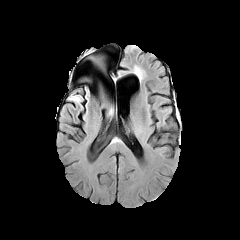
FLAIR MR.
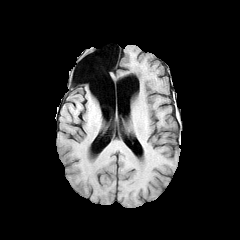
T1-weighted MR image.
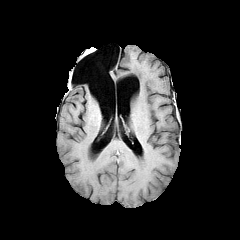
Post-contrast T1-weighted MR image.
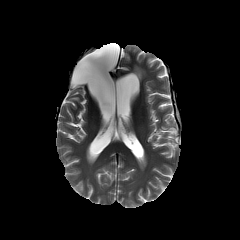
T2-weighted MR of the same slice.
Brain
The edema is at [69,95,83,103]. The non-enhancing tumor core lies within [84,48,94,56].